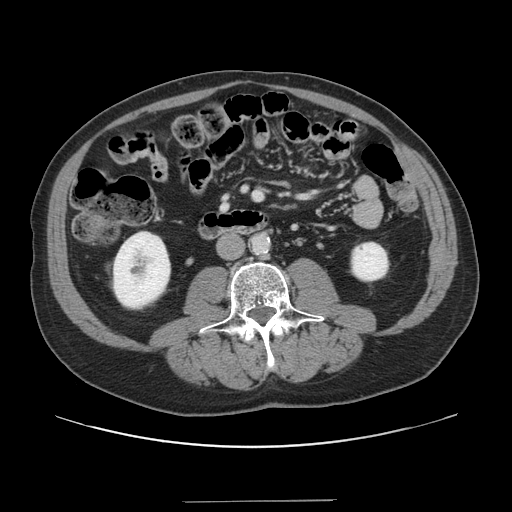

CT image.
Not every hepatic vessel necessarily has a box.
<segmentation>
  <hepatic_vessel>(x1=254, y1=192, x2=259, y2=196)</hepatic_vessel>
</segmentation>